FLAIR MR.
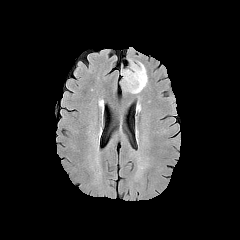
T1-weighted MR.
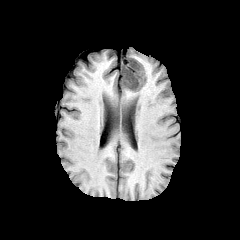
Post-contrast T1-weighted magnetic resonance.
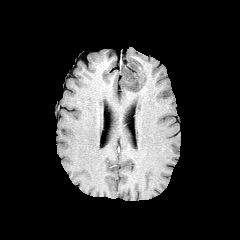
T2-weighted magnetic resonance.
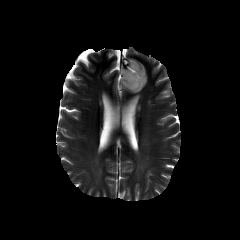
Head
edema:
  - (left=121, top=63, right=147, bottom=93)
non-enhancing_tumor_core:
  - (left=122, top=60, right=145, bottom=89)